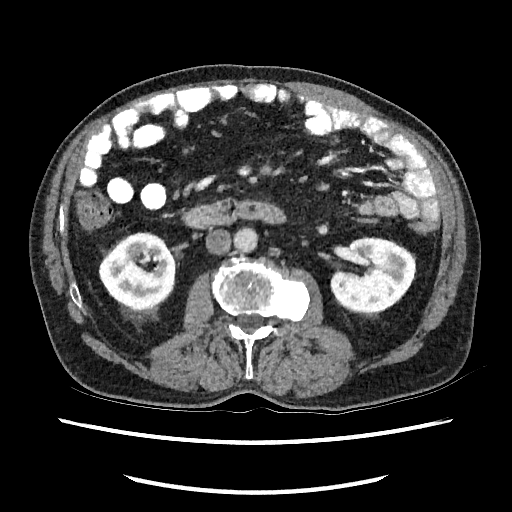

512x512, CT image

2 kidney regions appear at <bbox>331, 237, 415, 315</bbox>, <bbox>99, 233, 175, 313</bbox>.